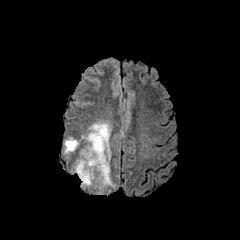
FLAIR MRI.
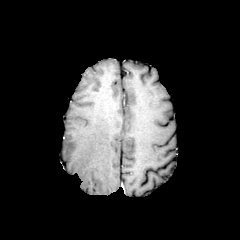
Same slice, T1-weighted MR image.
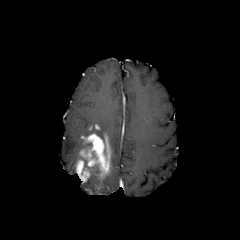
Same slice, post-contrast T1-weighted magnetic resonance.
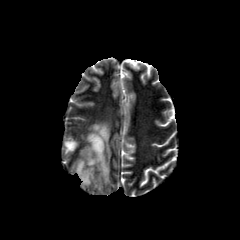
Same slice, T2-weighted magnetic resonance.
edema:
  - 80,167,94,186
  - 87,122,111,137
  - 98,172,112,190
  - 64,137,79,154
enhancing_tumor:
  - 76,160,89,182
  - 80,133,110,178
non-enhancing_tumor_core:
  - 79,156,91,170